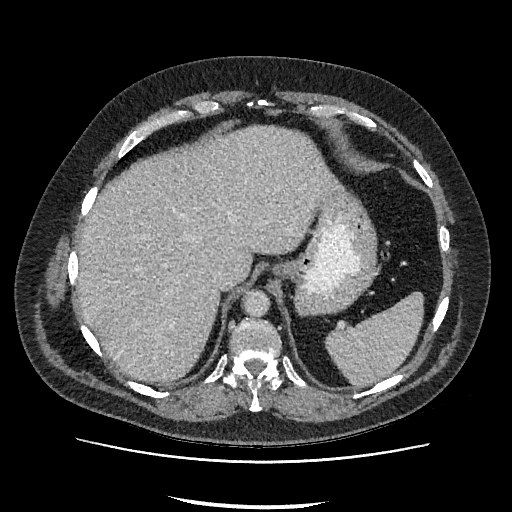
CT scan slice
liver: (78, 126, 340, 381)